Slice index 120, Head, 240x240
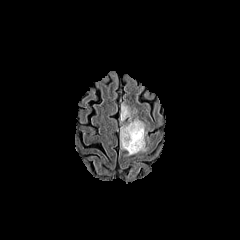
FLAIR MRI.
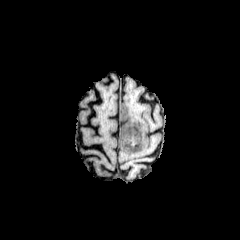
T1-weighted MR.
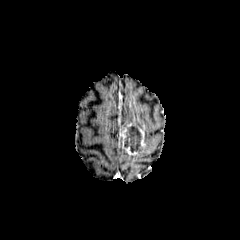
Same slice, post-contrast T1-weighted magnetic resonance.
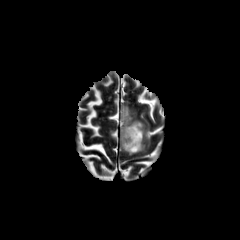
T2-weighted MR image.
{
  "enhancing_tumor": [
    "rect(120, 128, 137, 155)",
    "rect(137, 125, 145, 148)"
  ],
  "edema": [
    "rect(120, 103, 130, 119)"
  ],
  "non-enhancing_tumor_core": [
    "rect(124, 123, 141, 152)"
  ]
}